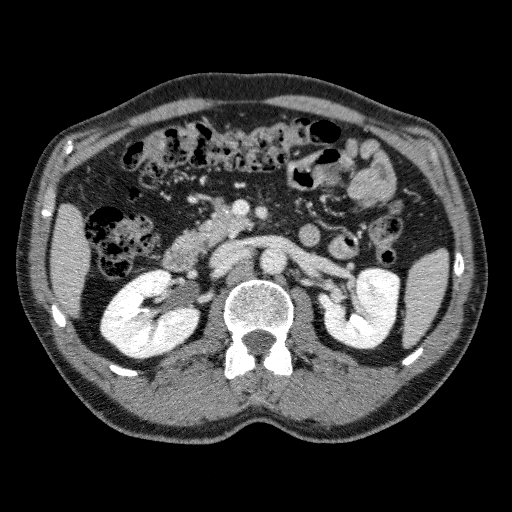 CT image
Liver — [x1=51, y1=203, x2=90, y2=315].
Kidney — [x1=101, y1=270, x2=198, y2=357], [x1=320, y1=269, x2=398, y2=347].